CT slice, Slice 342 of 771, Image width 373 mm

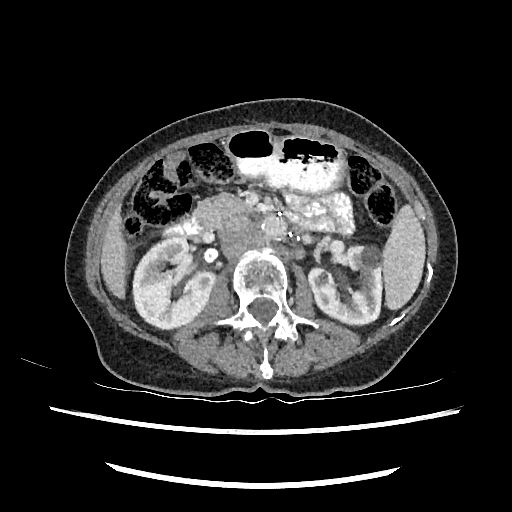 kidney: {"x1": 309, "y1": 247, "x2": 381, "y2": 323}, {"x1": 133, "y1": 239, "x2": 214, "y2": 328} | liver: {"x1": 101, "y1": 204, "x2": 125, "y2": 296}